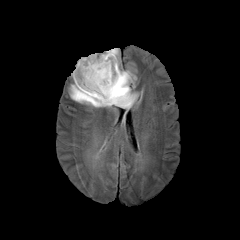
FLAIR magnetic resonance.
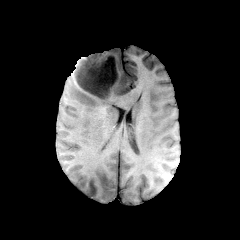
T1-weighted MR image.
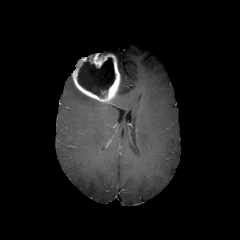
Post-contrast T1-weighted MR.
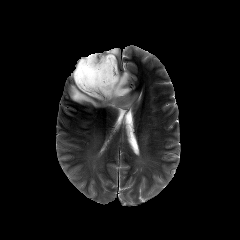
T2-weighted MR of the same slice.
Brain; 240x240 px
The edema is at left=69, top=48, right=138, bottom=112. The non-enhancing tumor core appears at left=77, top=53, right=115, bottom=97. The enhancing tumor lies within left=72, top=53, right=120, bottom=104.